FLAIR MR image.
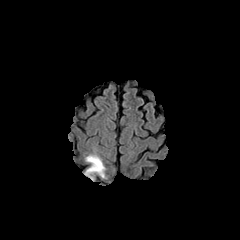
T1-weighted MR image.
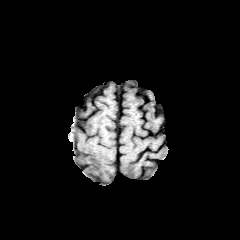
Post-contrast T1-weighted MR.
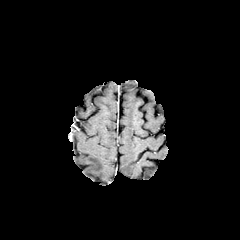
T2-weighted magnetic resonance.
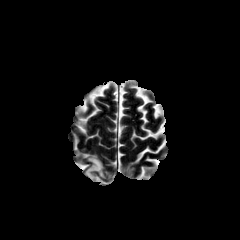
240x240 px
The edema is at <box>83,152,107,180</box>.